240x240 px.
FLAIR MR.
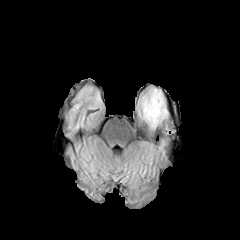
T1-weighted MR image.
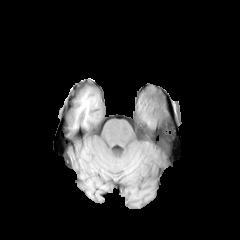
Post-contrast T1-weighted MR.
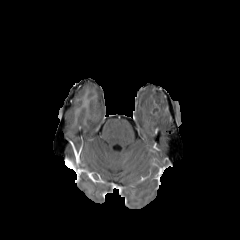
T2-weighted MR.
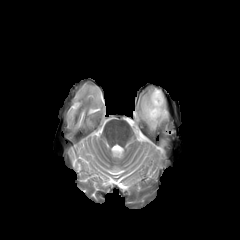
Edema — box(157, 140, 166, 155); box(136, 86, 162, 131).
Non-enhancing tumor core — box(150, 88, 170, 121).